Abdomen; Slice 427 of 624; Computed tomography 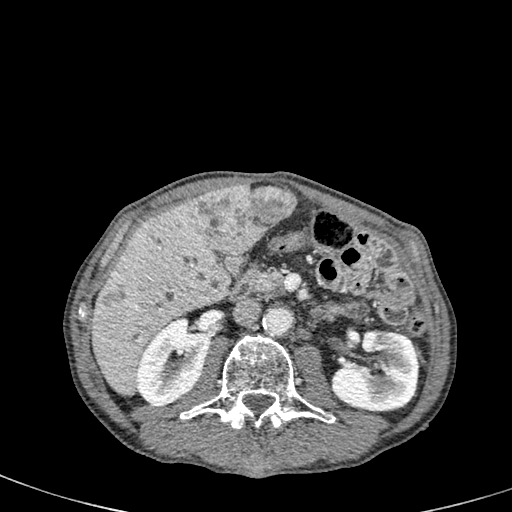 2 kidney regions are located at 332:331:418:410, 136:315:211:406. 2 liver lesion regions are located at 199:185:295:254, 103:288:124:305. The liver is at 91:198:232:396.